FLAIR MRI.
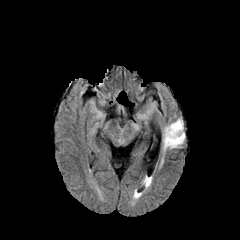
T1-weighted magnetic resonance.
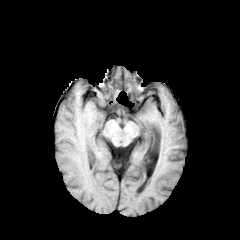
Post-contrast T1-weighted MRI.
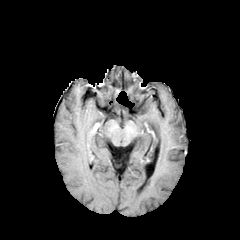
T2-weighted magnetic resonance.
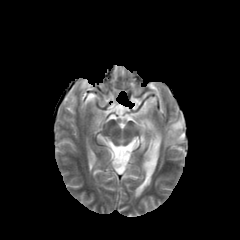
Brain
edema:
  - 162, 118, 184, 149